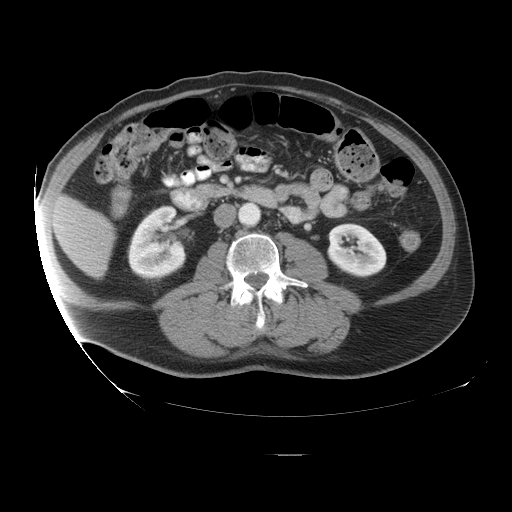

Computed tomography

Findings:
* colon tumor: [109,123,162,178]